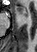

Magnetic resonance. 2 anterior hippocampus regions are located at 17 6 22 13, 25 13 27 16.